Field of view 351 mm wide, 1.00 mm slice spacing. CT slice.

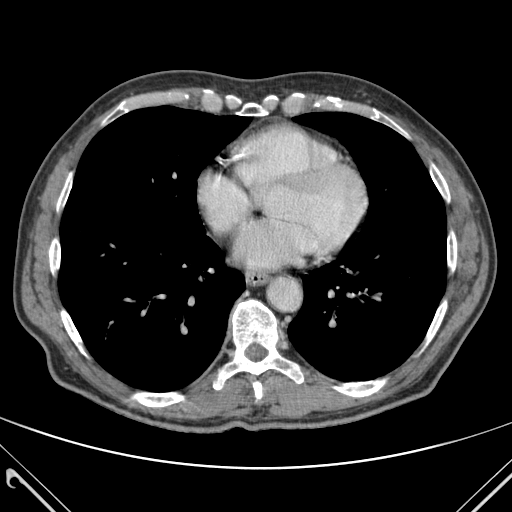
Bone at x1=103 y1=101 x2=129 y2=122, x1=57 y1=173 x2=71 y2=216, x1=447 y1=232 x2=456 y2=270, x1=253 y1=382 x2=261 y2=398, x1=430 y1=164 x2=449 y2=201, x1=322 y1=97 x2=345 y2=107, x1=213 y1=300 x2=303 y2=389, x1=236 y1=103 x2=269 y2=115, x1=359 y1=108 x2=407 y2=135, x1=426 y1=301 x2=446 y2=344, x1=134 y1=393 x2=183 y2=406, x1=334 y1=380 x2=384 y2=396, x1=49 y1=235 x2=60 y2=277, x1=61 y1=311 x2=85 y2=355.
Lung at x1=288 y1=112 x2=446 y2=380, x1=58 y1=106 x2=250 y2=391.